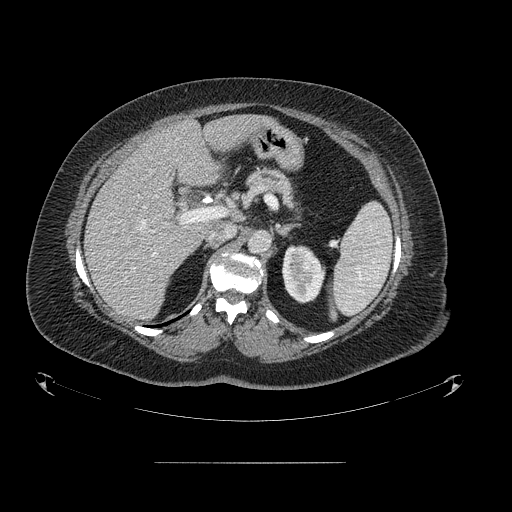

512x512; CT scan slice
The pancreas is located at (x1=245, y1=169, x2=295, y2=209).